Head | 240x240 | Slice 59 of 155
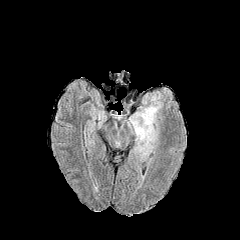
FLAIR magnetic resonance.
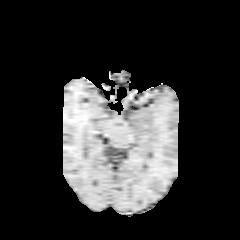
Same slice, T1-weighted MR.
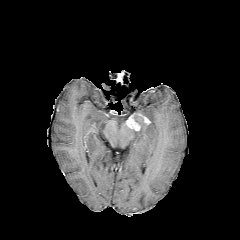
Post-contrast T1-weighted MRI of the same slice.
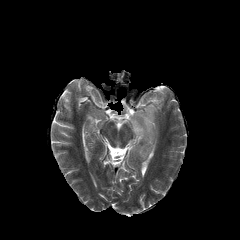
T2-weighted magnetic resonance.
Enhancing tumor: bounding box left=126, top=111, right=151, bottom=132.
Edema: bounding box left=130, top=91, right=163, bottom=161.